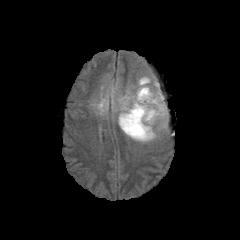
FLAIR MR image.
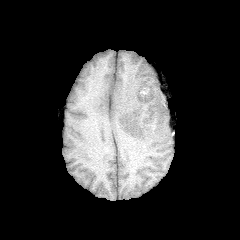
T1-weighted magnetic resonance of the same slice.
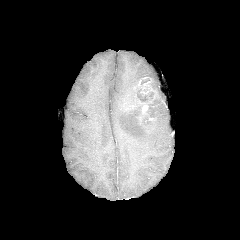
Post-contrast T1-weighted magnetic resonance.
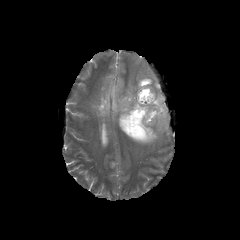
Same slice, T2-weighted magnetic resonance.
Image size 240x240, Head
Enhancing tumor = box=[139, 77, 153, 91]; box=[138, 101, 148, 119].
Edema = box=[152, 82, 164, 104]; box=[92, 87, 169, 143].
Non-enhancing tumor core = box=[118, 82, 164, 133].